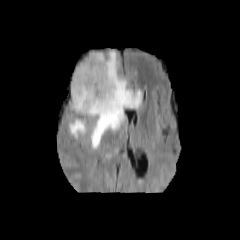
FLAIR MR image.
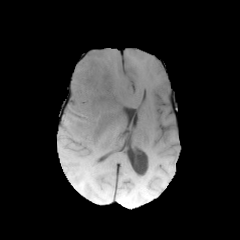
Same slice, T1-weighted MR image.
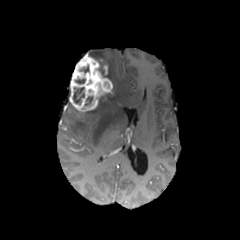
Post-contrast T1-weighted magnetic resonance.
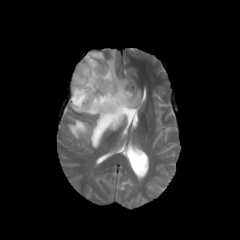
T2-weighted MR image.
{"edema": ["(x1=69, y1=51, x2=142, y2=148)", "(x1=68, y1=118, x2=87, y2=137)"], "enhancing_tumor": ["(x1=102, y1=64, x2=108, y2=75)", "(x1=69, y1=54, x2=112, y2=111)"], "non-enhancing_tumor_core": ["(x1=72, y1=87, x2=84, y2=102)", "(x1=98, y1=81, x2=114, y2=99)", "(x1=88, y1=51, x2=111, y2=80)"]}